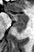
Medial temporal lobe, MR, 34x52
Posterior hippocampus: (left=14, top=21, right=27, bottom=32).
Anterior hippocampus: (left=8, top=13, right=27, bottom=21).